CT; Abdomen

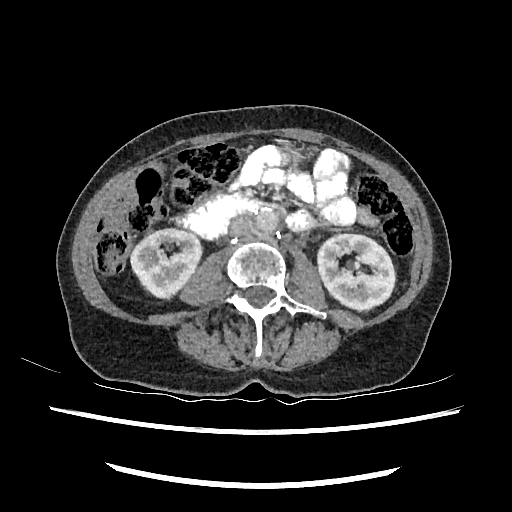 2 kidney regions are bounded by x1=318, y1=234, x2=394, y2=309; x1=131, y1=228, x2=200, y2=296.